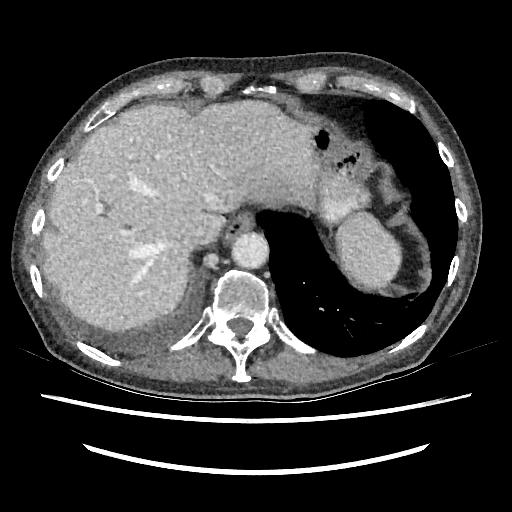
Image size 512x512; CT slice
Liver at box=[42, 100, 317, 330].